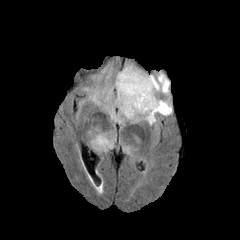
FLAIR magnetic resonance.
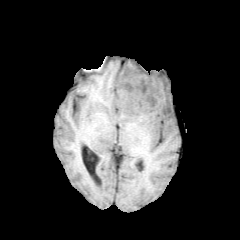
T1-weighted MRI.
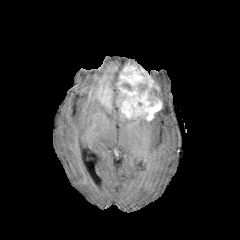
Post-contrast T1-weighted MR image of the same slice.
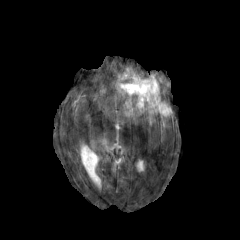
T2-weighted MR image of the same slice.
Head. 240x240.
Segmented structures:
• enhancing tumor: (97, 86, 112, 112), (115, 64, 161, 120)
• edema: (83, 65, 172, 125), (93, 133, 116, 151)
• non-enhancing tumor core: (137, 84, 147, 93), (121, 83, 133, 91)